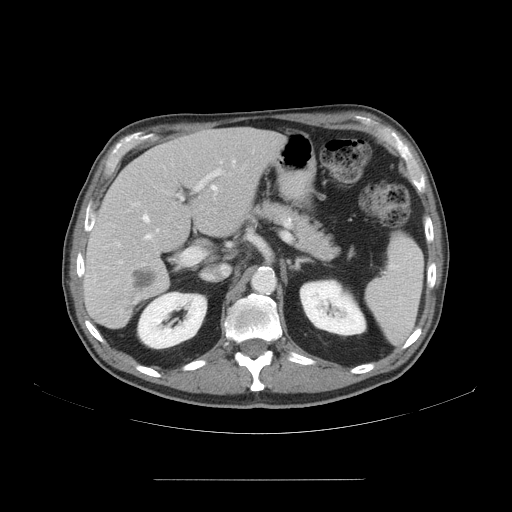
CT

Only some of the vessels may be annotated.
<segmentation>
  <hepatic_vessel>(x1=195, y1=169, x2=222, y2=190), (x1=118, y1=244, x2=119, y2=245), (x1=131, y1=203, x2=139, y2=206), (x1=180, y1=197, x2=182, y2=198), (x1=143, y1=228, x2=158, y2=239), (x1=220, y1=161, x2=221, y2=162), (x1=232, y1=159, x2=235, y2=165), (x1=142, y1=213, x2=149, y2=223), (x1=120, y1=262, x2=121, y2=263), (x1=211, y1=185, x2=217, y2=193), (x1=182, y1=248, x2=203, y2=264)</hepatic_vessel>
</segmentation>